Image size 512x512. Computed tomography.
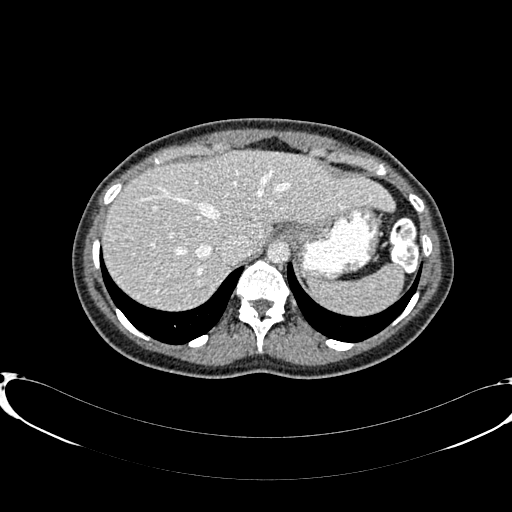 The liver lies within (104, 151, 393, 310).